Slice 663 of 707; Head; CT; Image size 512x512 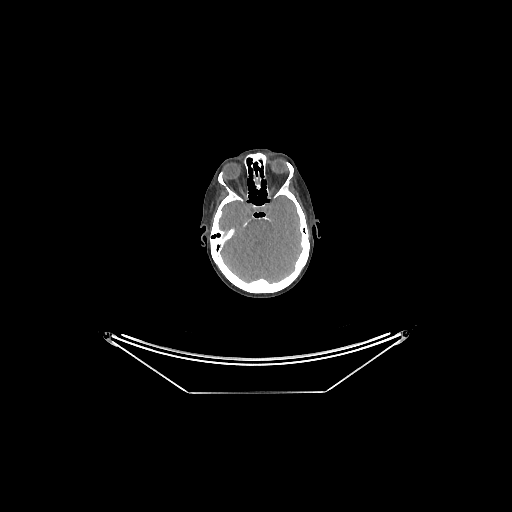
Brain: rect(218, 195, 302, 283).